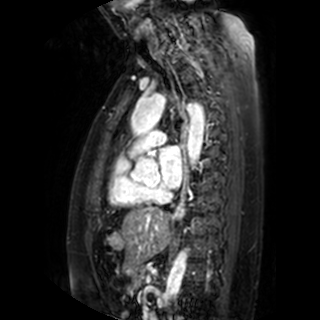 Heart. MRI slice.
Segmented structures:
• left atrium: {"x1": 159, "y1": 145, "x2": 182, "y2": 188}